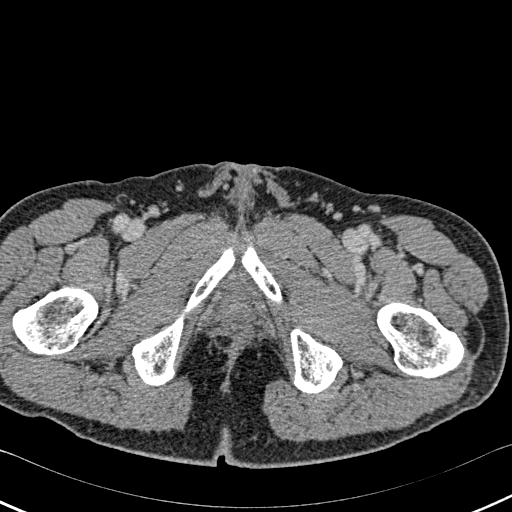 CT scan slice

bone:
  - 377,303,463,377
  - 12,288,97,354
  - 242,243,281,303
  - 290,329,342,393
  - 132,247,234,385